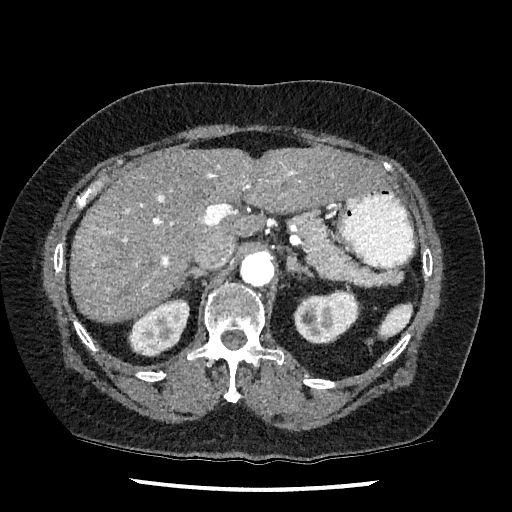

Liver | 512x512 | CT scan slice
The liver appears at (left=70, top=148, right=385, bottom=321). 2 kidney regions are located at (left=129, top=300, right=188, bottom=355), (left=295, top=292, right=357, bottom=342).